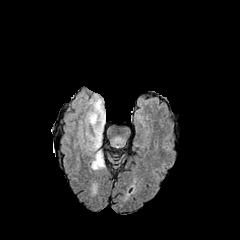
FLAIR magnetic resonance.
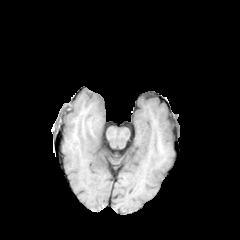
Same slice, T1-weighted magnetic resonance.
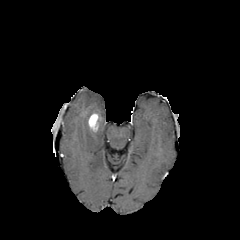
Same slice, post-contrast T1-weighted MR.
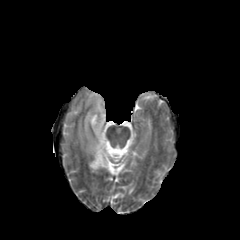
Same slice, T2-weighted magnetic resonance.
Brain.
enhancing_tumor:
  - <box>88,113,98,131</box>
edema:
  - <box>81,93,105,172</box>